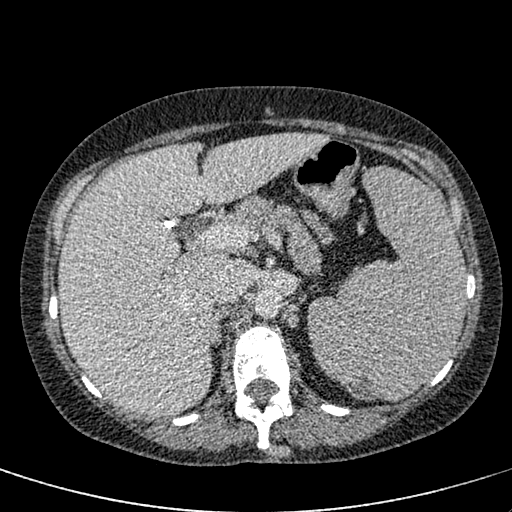

Computed tomography
Liver at x1=59 y1=134 x2=325 y2=415.